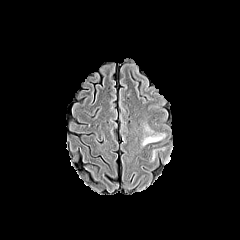
FLAIR magnetic resonance.
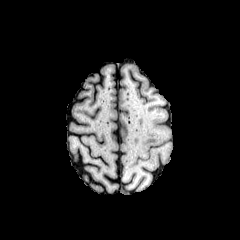
Same slice, T1-weighted MR image.
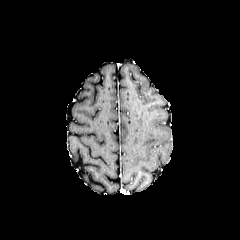
Same slice, post-contrast T1-weighted MRI.
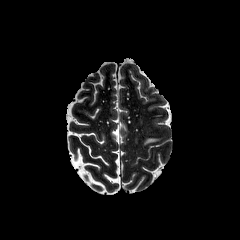
T2-weighted MR.
The edema is at (143, 137, 161, 145).